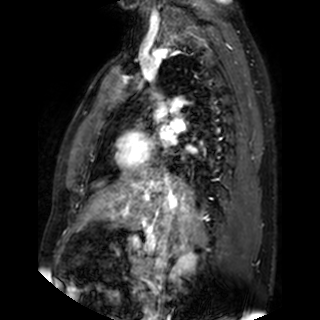 MRI

{
  "left_atrium": [
    "[161,127,174,140]"
  ]
}